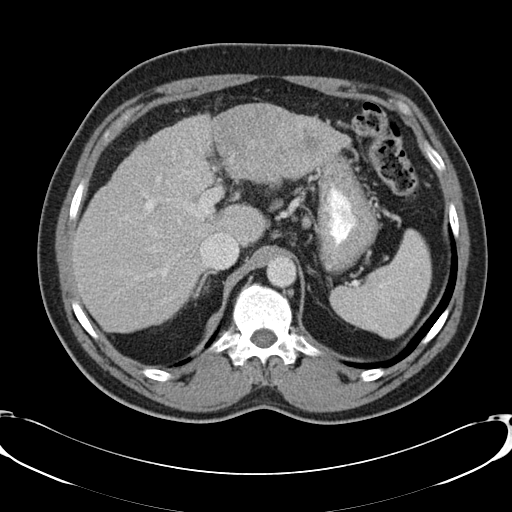 512x512. CT image.

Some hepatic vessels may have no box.
{
  "hepatic_vessel": [
    "region(160, 264, 167, 276)",
    "region(153, 232, 157, 236)",
    "region(230, 155, 233, 161)",
    "region(155, 176, 160, 181)",
    "region(177, 254, 179, 255)",
    "region(144, 178, 220, 219)",
    "region(147, 273, 154, 276)",
    "region(148, 247, 161, 251)",
    "region(182, 249, 186, 250)",
    "region(149, 226, 152, 229)"
  ],
  "liver_tumor": [
    "region(303, 134, 320, 150)"
  ]
}